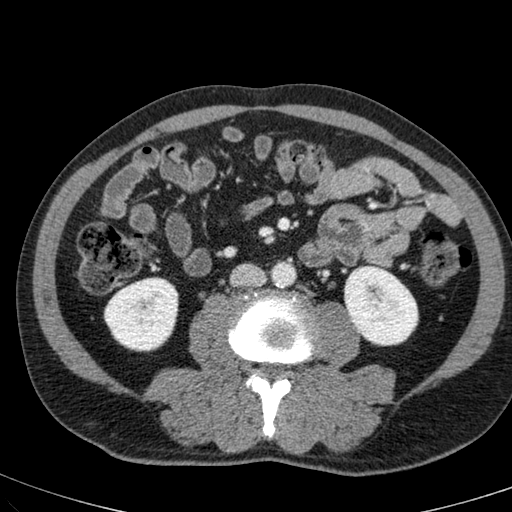

Abdomen; CT image; 512x512 px

{"kidney": ["345:267:417:344", "106:279:176:349"]}